Abdomen; Slice 340 of 751; CT; Field of view 439 mm wide, 0.80 mm slice spacing

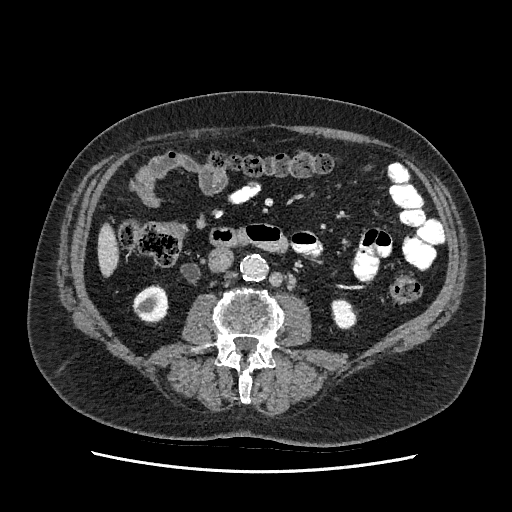
2 kidney regions are bounded by x1=135, y1=287, x2=167, y2=320; x1=333, y1=301, x2=354, y2=327. The liver is at x1=98, y1=224, x2=117, y2=275.